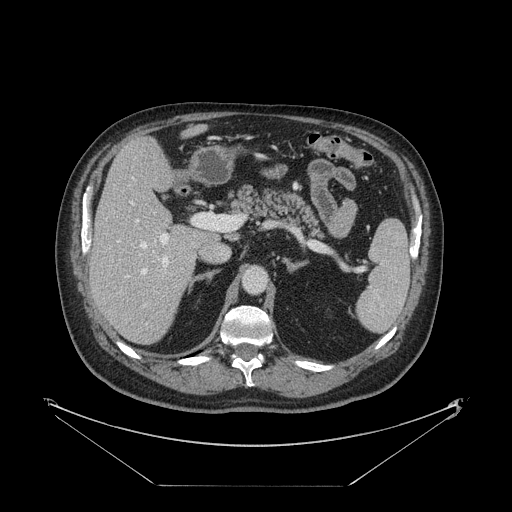

CT
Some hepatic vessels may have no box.
hepatic vessel: <bbox>135, 219, 137, 221</bbox>, <bbox>130, 200, 132, 202</bbox>, <bbox>160, 234, 167, 244</bbox>, <bbox>163, 257, 167, 262</bbox>